Head, Slice 87 of 155
FLAIR MR image.
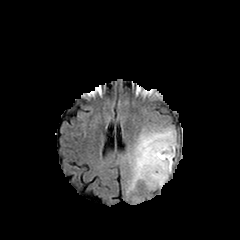
T1-weighted magnetic resonance.
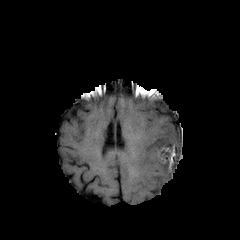
Post-contrast T1-weighted MR.
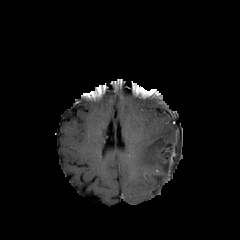
T2-weighted MR.
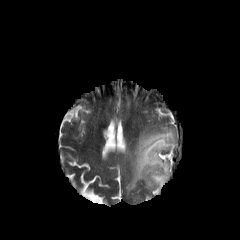
<segmentation>
  <edema>x1=126, y1=124, x2=177, y2=194</edema>
</segmentation>